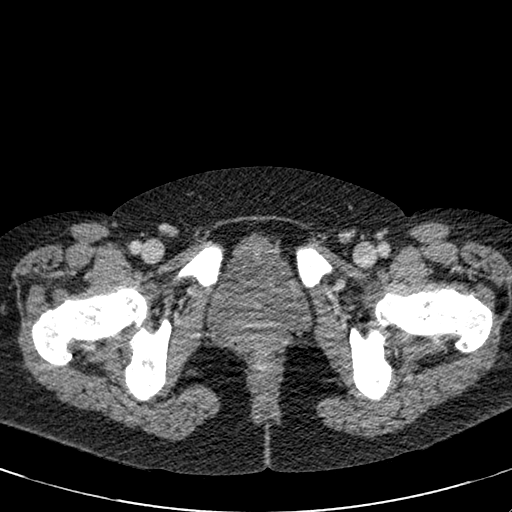

Computed tomography
The urinary bladder appears at (206,233,313,334).